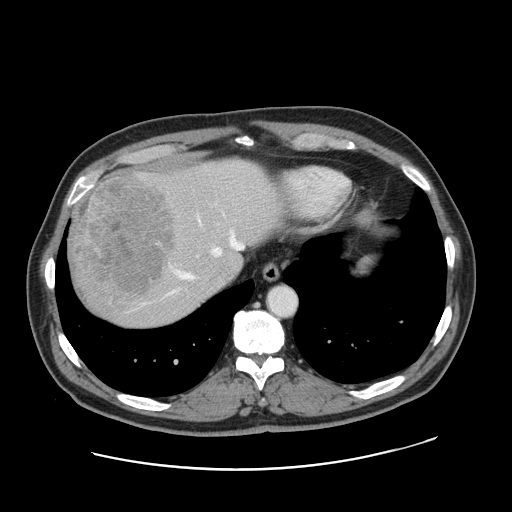 512x512; Liver; Computed tomography
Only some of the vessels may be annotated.
The liver tumor lies within 70, 172, 174, 295. 7 hepatic vessel regions are located at 198, 218, 200, 222; 142, 302, 147, 303; 127, 309, 134, 311; 230, 230, 244, 249; 165, 289, 177, 295; 211, 247, 221, 254; 240, 259, 241, 263.